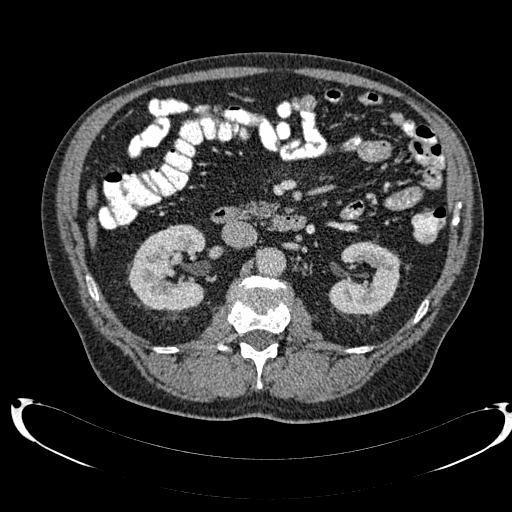 Liver; CT image
Liver: bounding box 87,187,96,208; 88,220,96,246.
Kidney: bounding box 129,224,204,311; 329,242,399,314; 209,246,222,258.